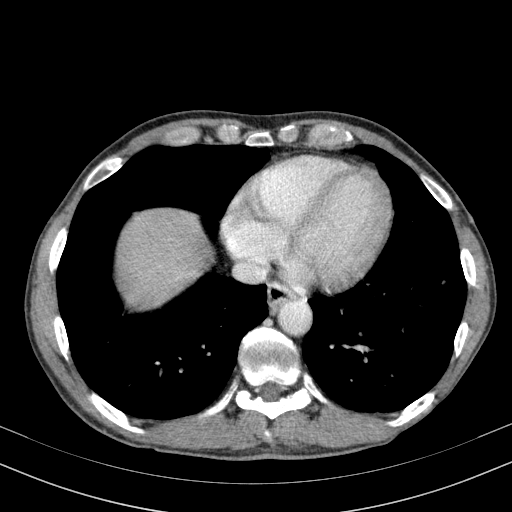

Abdomen, CT scan slice, 512x512 px
liver:
  - (116,208,212,303)